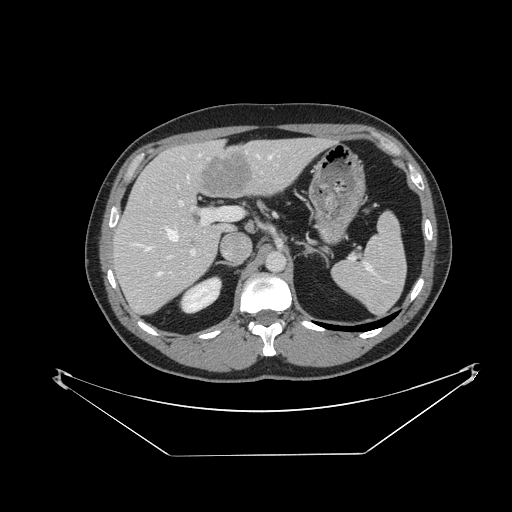
CT scan slice
spleen: (left=332, top=212, right=405, bottom=314)